Abdomen. CT scan slice.
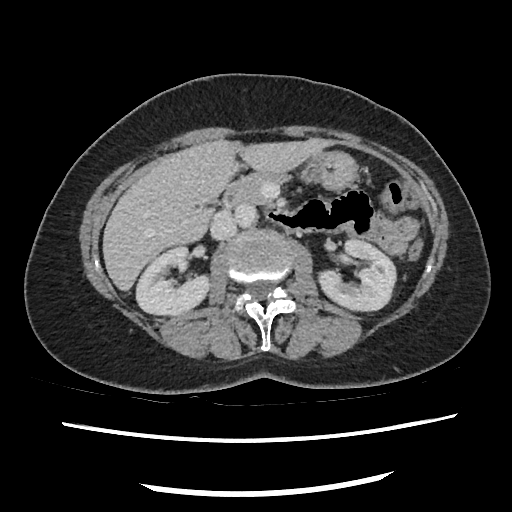
pancreas: 224,172,285,206